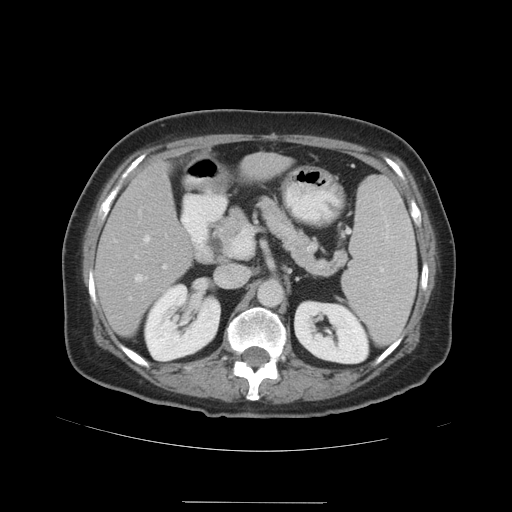

CT slice. Abdomen.

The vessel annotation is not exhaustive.
Hepatic vessel: {"x1": 115, "y1": 240, "x2": 116, "y2": 241}, {"x1": 163, "y1": 265, "x2": 166, "y2": 267}, {"x1": 135, "y1": 274, "x2": 147, "y2": 281}, {"x1": 135, "y1": 256, "x2": 137, "y2": 257}, {"x1": 129, "y1": 297, "x2": 131, "y2": 299}, {"x1": 144, "y1": 236, "x2": 149, "y2": 241}, {"x1": 163, "y1": 175, "x2": 164, "y2": 177}.